CT scan slice, Slice index 322
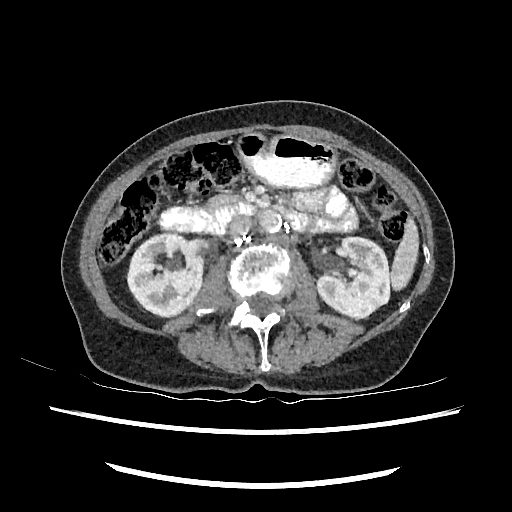
Kidney at {"x1": 128, "y1": 234, "x2": 201, "y2": 316}, {"x1": 318, "y1": 237, "x2": 389, "y2": 317}.